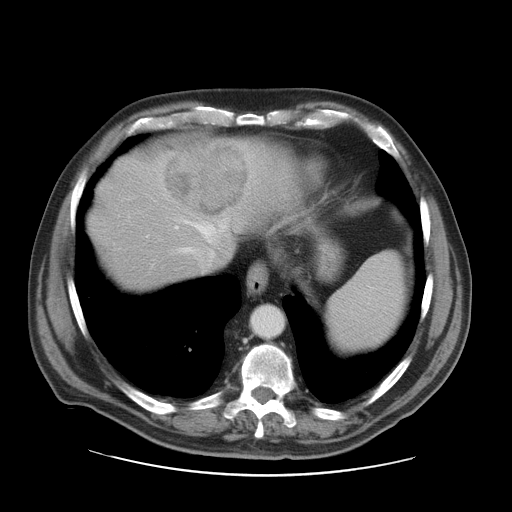

512x512 px, Liver, CT scan slice
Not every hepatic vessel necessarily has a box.
Liver tumor: bounding box (164, 144, 247, 216).
Hepatic vessel: bounding box (211, 252, 213, 256), (195, 225, 216, 242), (186, 221, 191, 224), (183, 247, 191, 251), (175, 226, 177, 228), (218, 222, 225, 231).